FLAIR MRI.
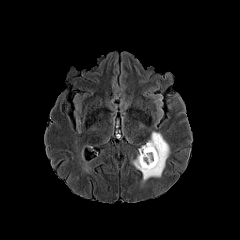
T1-weighted MR image.
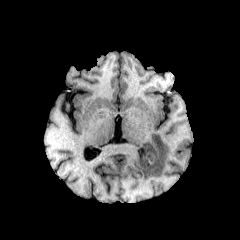
Post-contrast T1-weighted MRI.
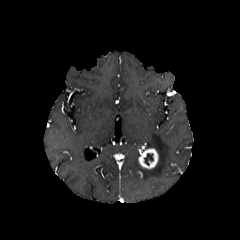
T2-weighted MR.
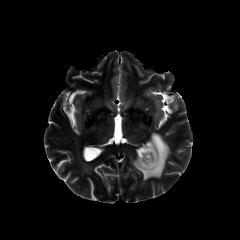
Brain
Enhancing tumor: box=[138, 148, 158, 169].
Edema: box=[133, 131, 170, 180].
Non-enhancing tumor core: box=[143, 153, 153, 166].